240x240 px. Slice index 44.
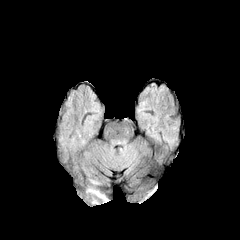
FLAIR MRI.
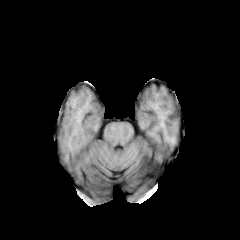
T1-weighted MR.
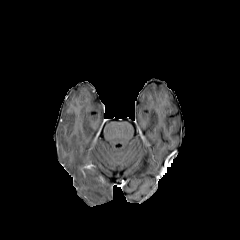
Post-contrast T1-weighted MR.
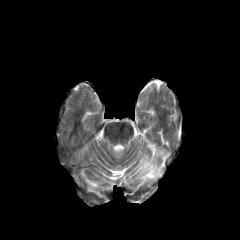
T2-weighted magnetic resonance of the same slice.
<segmentation>
  <edema><box>88,186,106,200</box></edema>
</segmentation>